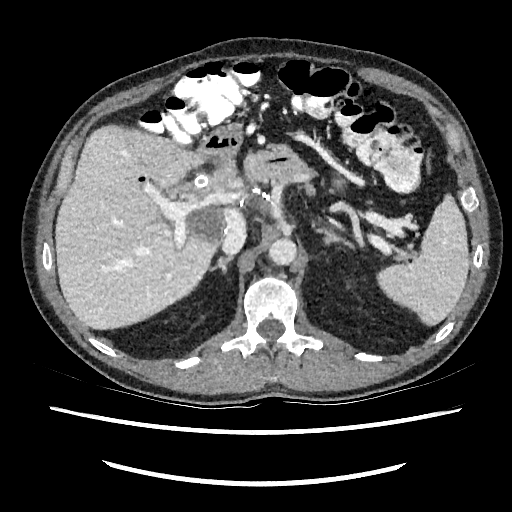
CT, Image size 512x512
liver: x1=55, y1=127, x2=216, y2=328; x1=221, y1=153, x2=235, y2=168; x1=228, y1=174, x2=239, y2=188 | hepatic lesion: x1=190, y1=209, x2=221, y2=241; x1=170, y1=168, x2=236, y2=200